CT, Liver 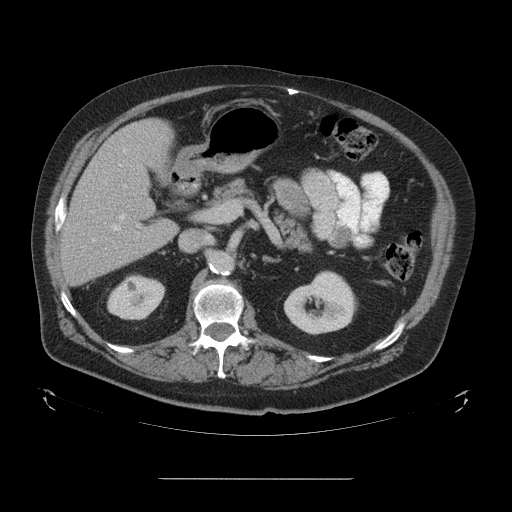 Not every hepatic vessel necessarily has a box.
{
  "hepatic_vessel": [
    "[88, 210, 94, 212]",
    "[134, 224, 139, 239]",
    "[129, 207, 130, 210]",
    "[206, 211, 213, 220]",
    "[122, 147, 128, 153]",
    "[111, 214, 125, 231]",
    "[116, 246, 117, 248]",
    "[101, 180, 107, 184]",
    "[123, 185, 126, 188]",
    "[126, 242, 127, 243]",
    "[149, 228, 151, 231]",
    "[91, 238, 95, 241]",
    "[119, 161, 127, 166]"
  ]
}